Image width 472 mm. Abdomen. CT image. 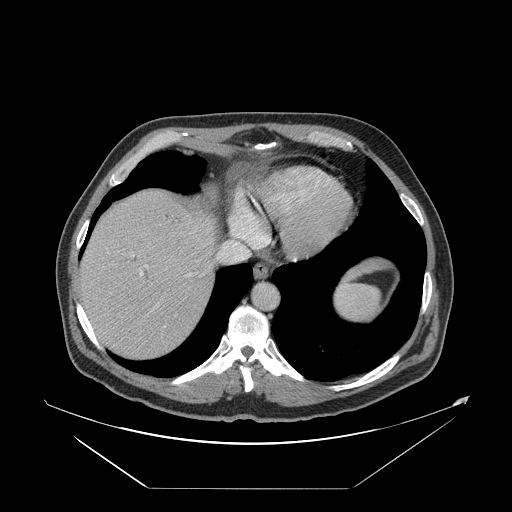 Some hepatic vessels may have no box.
Hepatic vessel — x1=139 y1=265 x2=147 y2=275, x1=186 y1=274 x2=193 y2=277, x1=207 y1=265 x2=211 y2=271, x1=130 y1=253 x2=133 y2=256, x1=216 y1=228 x2=255 y2=262, x1=199 y1=274 x2=201 y2=276.